Head
FLAIR MRI.
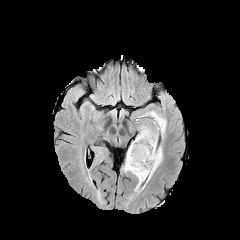
T1-weighted MRI.
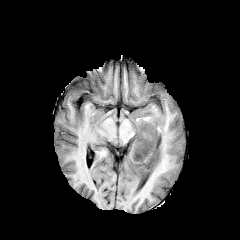
Post-contrast T1-weighted MR image.
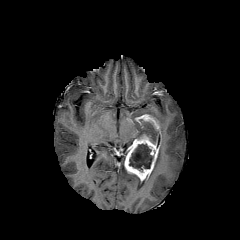
T2-weighted MR image.
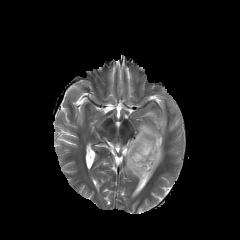
<segmentation>
  <enhancing_tumor>l=124, t=136, r=159, b=181; l=137, t=114, r=159, b=128</enhancing_tumor>
  <non-enhancing_tumor_core>l=129, t=143, r=155, b=172; l=146, t=135, r=159, b=148</non-enhancing_tumor_core>
  <edema>l=136, t=110, r=166, b=139; l=134, t=144, r=162, b=194</edema>
</segmentation>